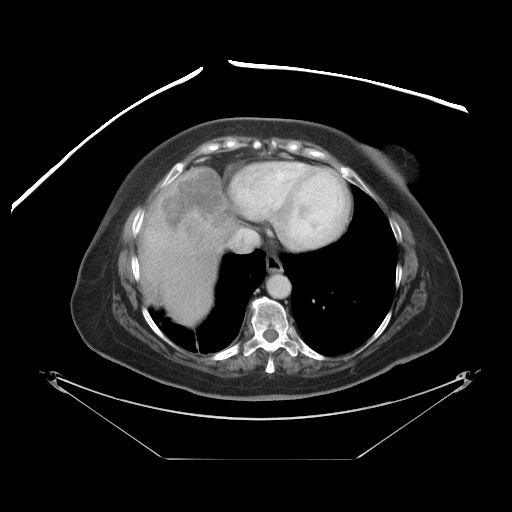

Abdomen, Computed tomography
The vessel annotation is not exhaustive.
The liver tumor appears at [159, 171, 230, 237]. The hepatic vessel lies within [230, 229, 257, 249].